CT scan slice. Image width 369 mm. 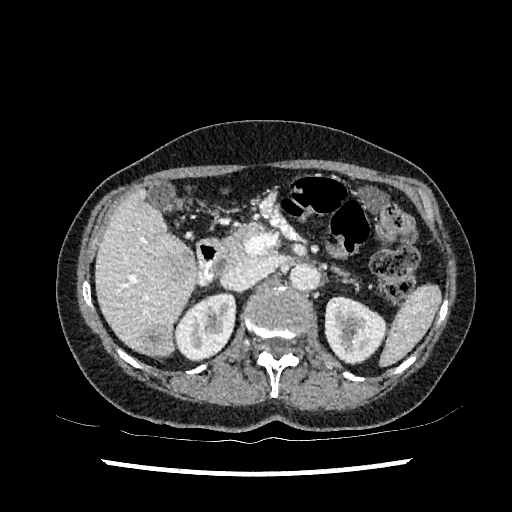

kidney:
  - x1=176 y1=294 x2=235 y2=359
  - x1=325 y1=298 x2=384 y2=362
liver:
  - x1=96 y1=188 x2=197 y2=355
focal_liver_lesion:
  - x1=142 y1=326 x2=172 y2=353
  - x1=168 y1=250 x2=192 y2=281